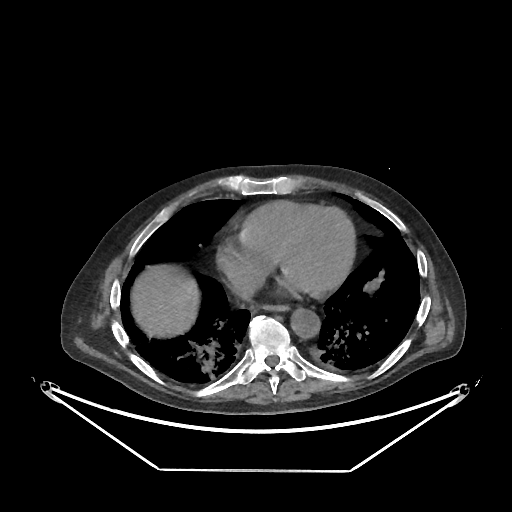

CT scan slice
The liver lies within region(132, 265, 198, 337).